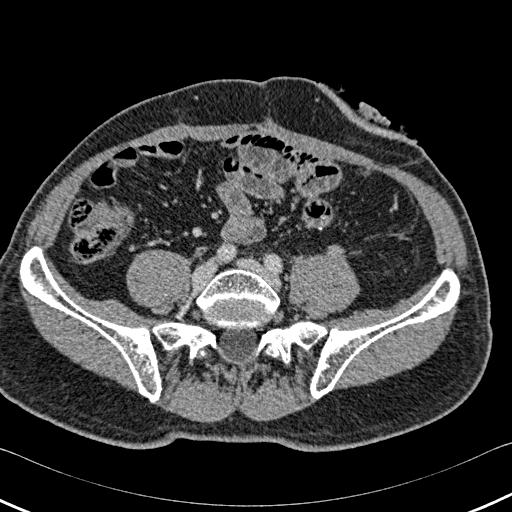
Computed tomography
{"bone": ["box=[196, 269, 279, 327]", "box=[310, 270, 459, 398]", "box=[256, 322, 328, 363]", "box=[20, 247, 216, 401]"]}